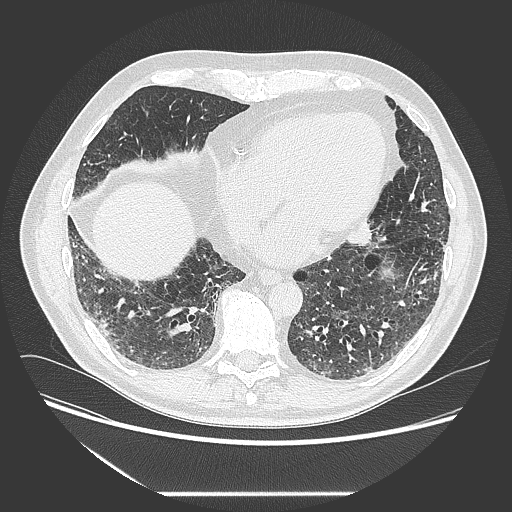

CT
<segmentation>
  <lung_tumor>[x1=348, y1=218, x2=395, y2=263]</lung_tumor>
</segmentation>